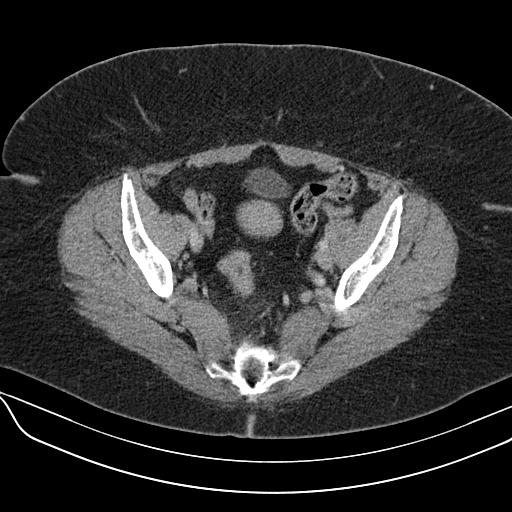

CT scan slice
Colon tumor = <box>217,251,253,295</box>.